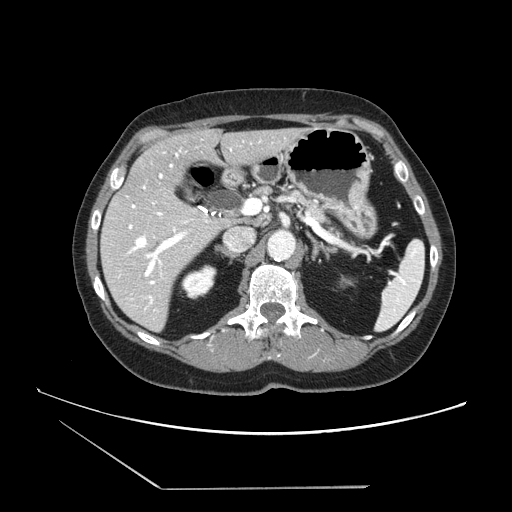

Computed tomography; 512x512
{
  "pancreas": [
    "(left=290, top=191, right=329, bottom=225)"
  ]
}